512x512 px; Computed tomography

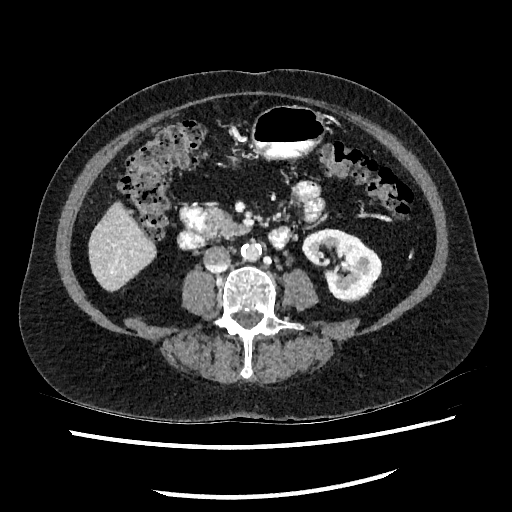
Kidney: rect(303, 224, 380, 298).
Liver: rect(89, 204, 153, 290).